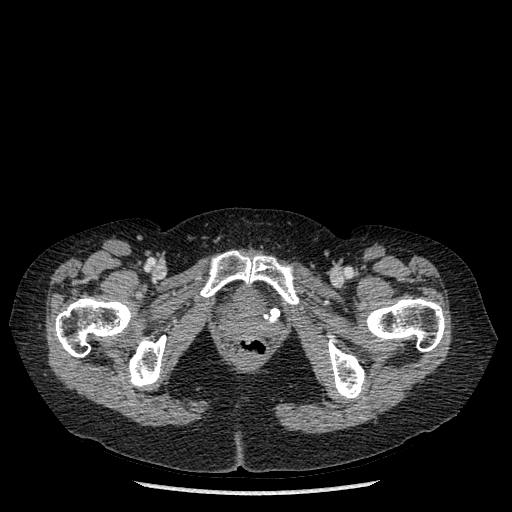

CT slice

- bone: x1=364, y1=298, x2=445, y2=351; x1=128, y1=333, x2=166, y2=388; x1=327, y1=336, x2=365, y2=399; x1=200, y1=251, x2=298, y2=304; x1=54, y1=297, x2=132, y2=357